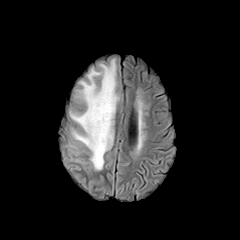
FLAIR magnetic resonance.
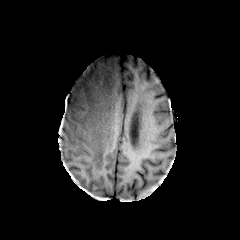
T1-weighted MRI.
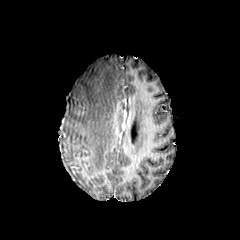
Post-contrast T1-weighted MR image.
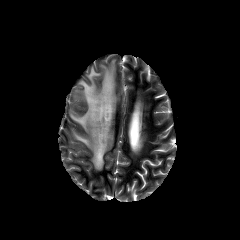
T2-weighted magnetic resonance.
Image size 240x240
Edema — (70, 60, 118, 170).